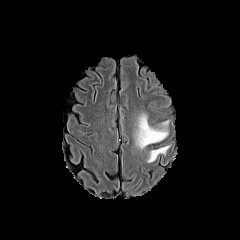
FLAIR MR image.
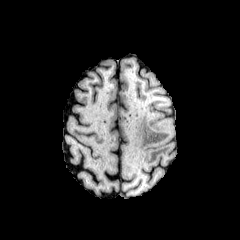
T1-weighted MR of the same slice.
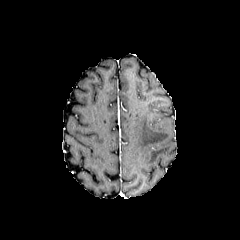
Post-contrast T1-weighted magnetic resonance.
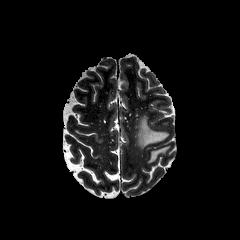
T2-weighted magnetic resonance.
Head
Edema = left=135, top=116, right=167, bottom=148; left=147, top=146, right=169, bottom=162.